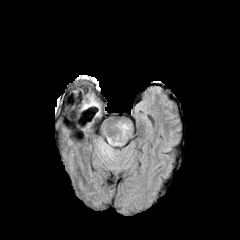
FLAIR MR image.
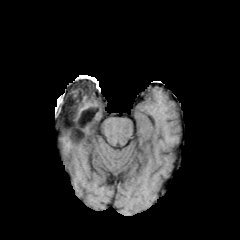
T1-weighted MR image of the same slice.
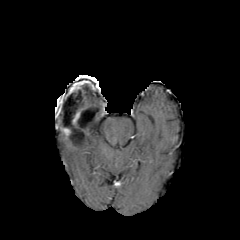
Post-contrast T1-weighted MR.
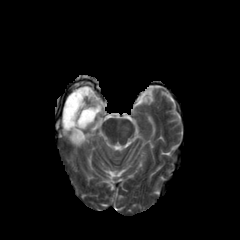
T2-weighted MRI of the same slice.
Brain
Annotated regions:
- edema: (81,90,97,110)